FLAIR MR image.
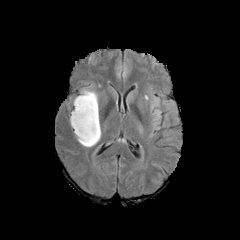
T1-weighted MRI.
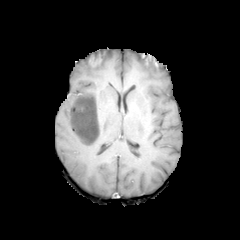
Post-contrast T1-weighted MR image.
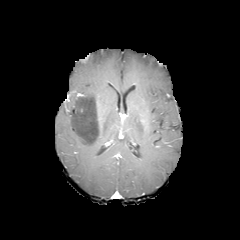
T2-weighted MR.
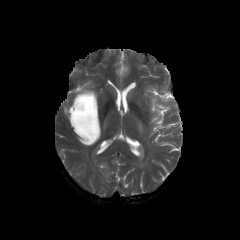
Head
<segmentation>
  <non-enhancing_tumor_core>(x1=70, y1=94, x2=98, y2=141)</non-enhancing_tumor_core>
  <edema>(x1=68, y1=96, x2=102, y2=148), (x1=78, y1=86, x2=99, y2=109), (x1=146, y1=92, x2=163, y2=129)</edema>
</segmentation>